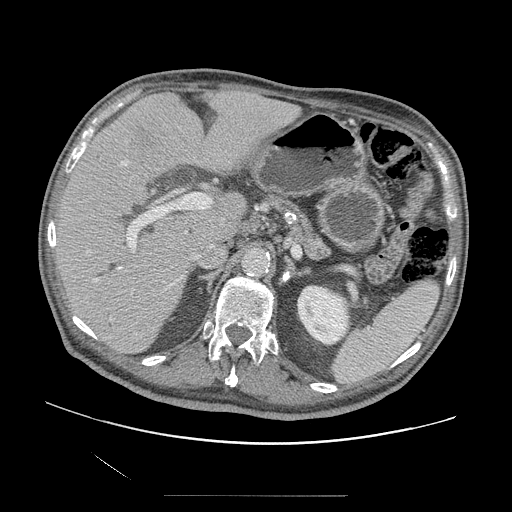

Computed tomography
Pancreas — 262, 193, 331, 262.